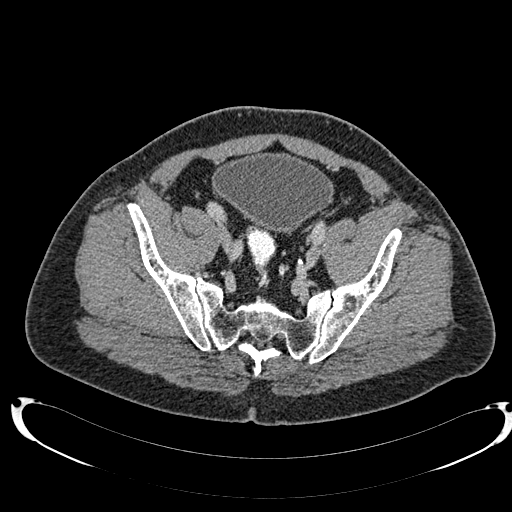 CT image
The urinary bladder appears at [213, 152, 331, 233].